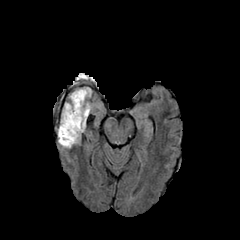
FLAIR MR.
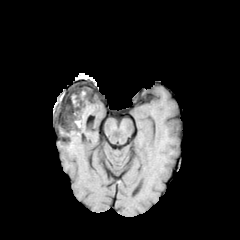
T1-weighted MR image.
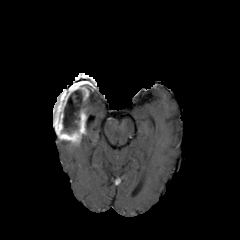
Same slice, post-contrast T1-weighted MRI.
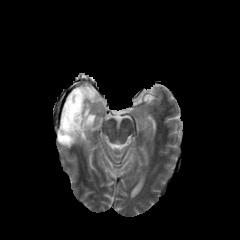
T2-weighted MRI of the same slice.
non-enhancing tumor core: [59, 103, 79, 138] | edema: [63, 103, 70, 121], [64, 87, 91, 146]